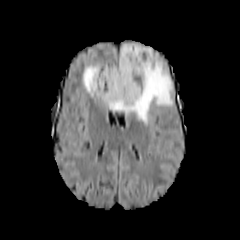
FLAIR magnetic resonance.
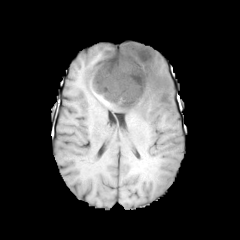
T1-weighted MRI.
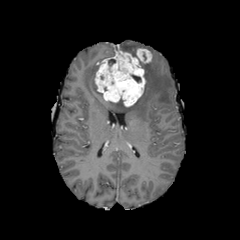
Same slice, post-contrast T1-weighted MR.
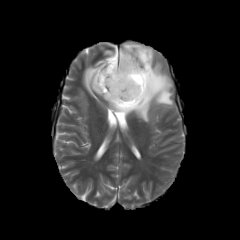
T2-weighted MR of the same slice.
Head.
{"edema": ["(left=83, top=43, right=173, bottom=125)"], "enhancing_tumor": ["(left=94, top=49, right=145, bottom=106)", "(left=136, top=48, right=152, bottom=63)"]}